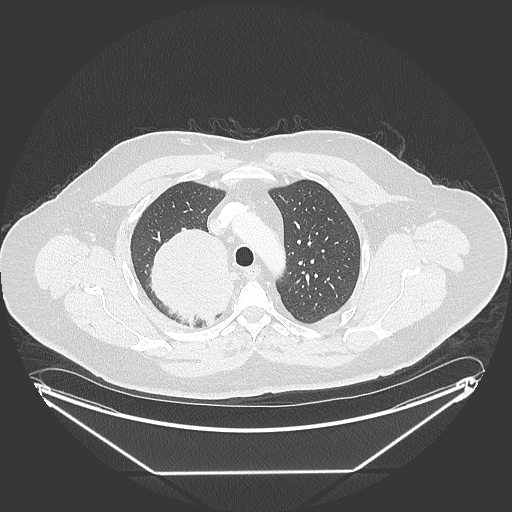

CT slice

lung tumor: [146, 228, 231, 326]